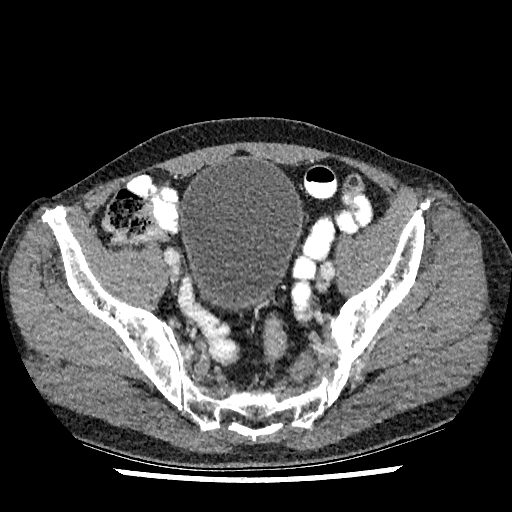
512x512, Pelvis, CT scan slice
Urinary bladder at (x1=180, y1=159, x2=299, y2=311).